Pelvis; CT slice; 512x512; Slice index 168; Image width 388 mm

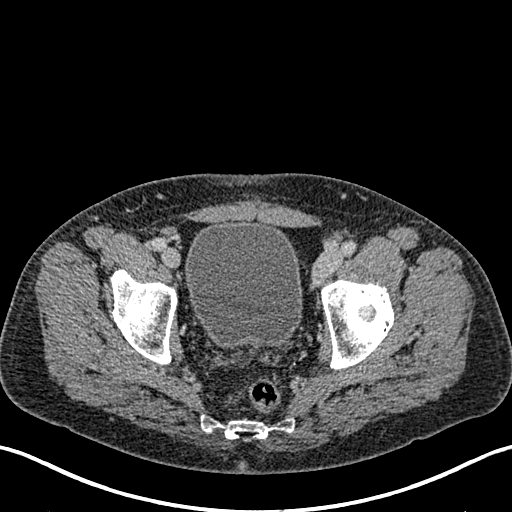
urinary_bladder:
  - [185,219,302,347]